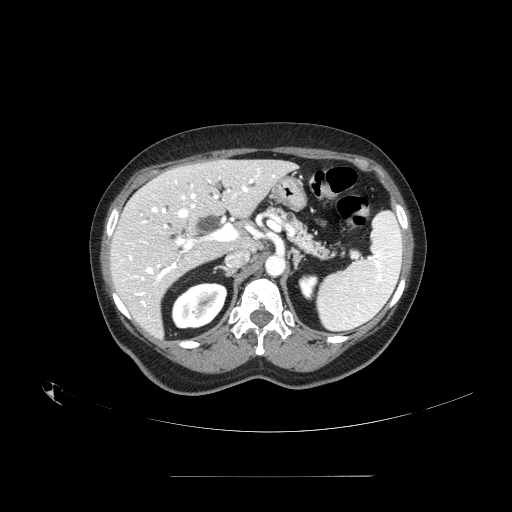 Computed tomography

pancreas:
  - left=267, top=207, right=361, bottom=260